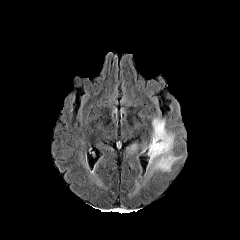
FLAIR MR image.
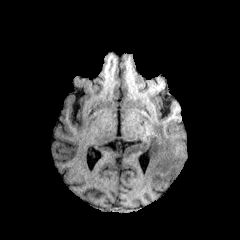
T1-weighted MR image of the same slice.
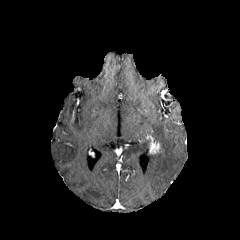
Post-contrast T1-weighted MR image.
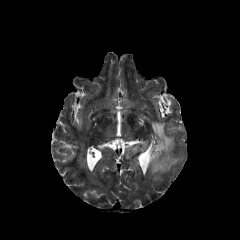
T2-weighted MR image.
Image size 240x240 | Head
The enhancing tumor is bounded by (x1=149, y1=143, x2=163, y2=154). The edema is at (x1=146, y1=117, x2=179, y2=174).